CT slice, Liver

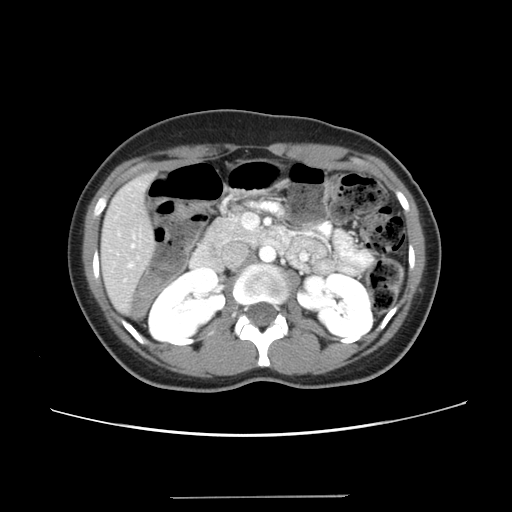

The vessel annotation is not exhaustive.
Hepatic vessel = x1=124 y1=279 x2=126 y2=281, x1=129 y1=263 x2=133 y2=267, x1=133 y1=235 x2=135 y2=238, x1=132 y1=244 x2=134 y2=247.